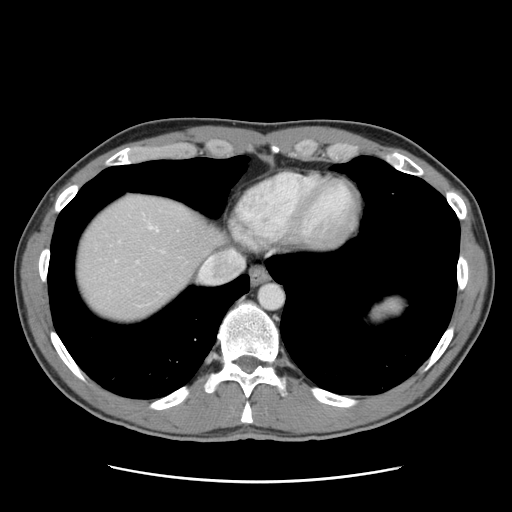 512x512 px. Liver. CT slice.
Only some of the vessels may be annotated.
hepatic vessel: box=[149, 226, 153, 228]; box=[154, 228, 157, 231]